Head
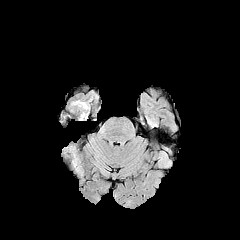
FLAIR MR image.
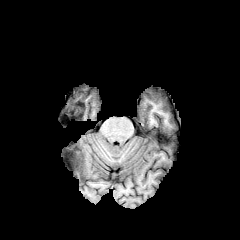
T1-weighted MR.
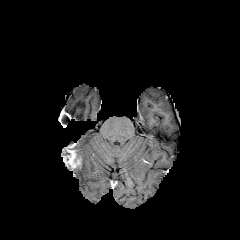
Post-contrast T1-weighted MR.
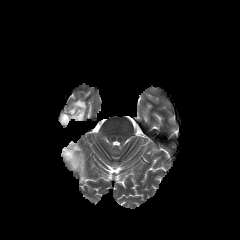
Same slice, T2-weighted magnetic resonance.
Enhancing tumor = 62:144:81:168.
Edema = 69:99:89:119.